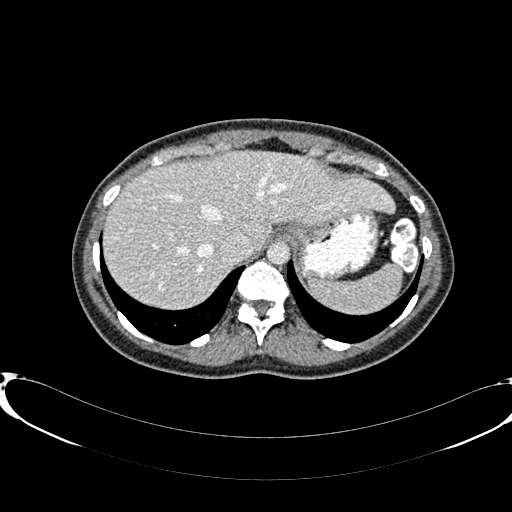
Liver. Computed tomography. Image size 512x512.

The liver appears at (104, 151, 393, 308).